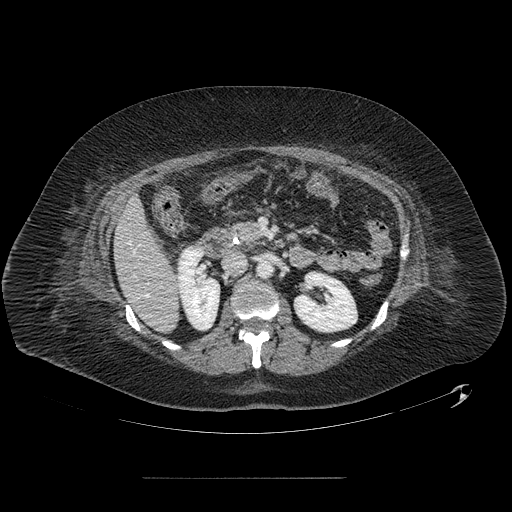

Abdomen, CT scan slice
The pancreatic tumor appears at 236 224 259 240. The pancreas appears at 232 221 262 246.